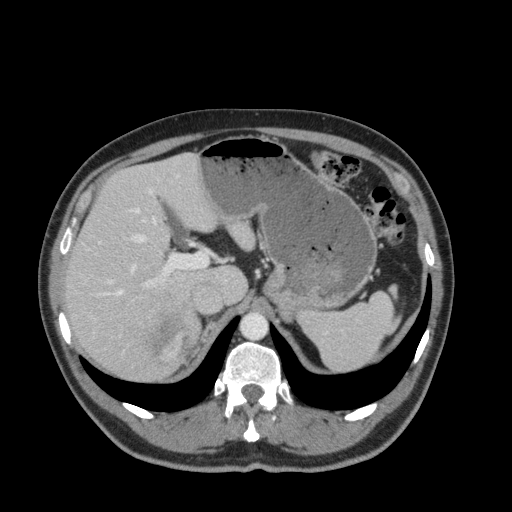
CT scan slice
Segmented structures:
* liver: bbox(229, 220, 253, 247); bbox(384, 317, 399, 335); bbox(66, 154, 246, 379)